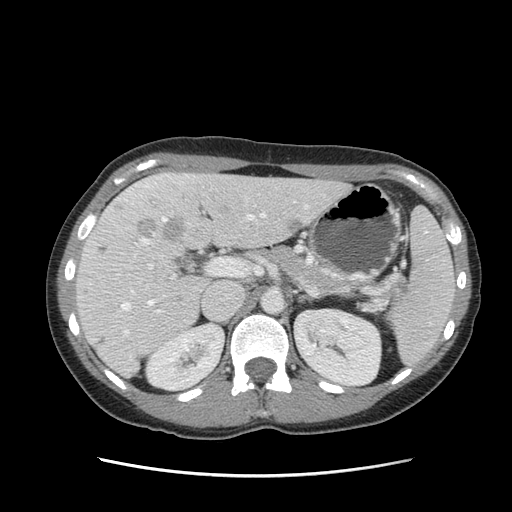 CT image | Abdomen

2 pancreas regions are bounded by [x1=382, y1=278, x2=400, y2=294], [x1=270, y1=246, x2=346, y2=293]. The pancreatic tumor appears at [x1=382, y1=278, x2=409, y2=301].